CT slice | 512x512 px 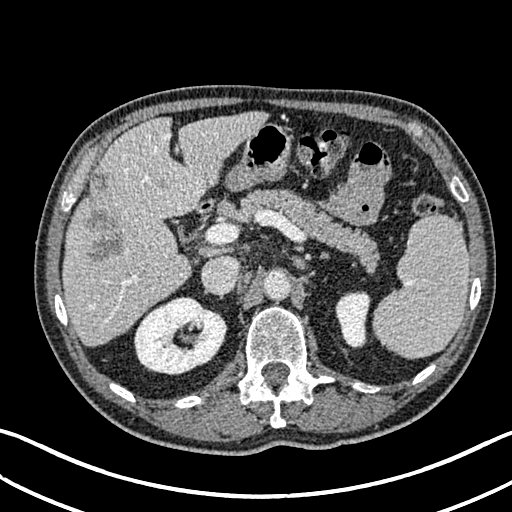

Segmented structures:
* liver: <box>63,111,266,344</box>
* kidney: <box>337,293,368,346</box>, <box>135,298,225,373</box>
* hepatic lesion: <box>92,173,105,192</box>, <box>87,210,123,262</box>